Field of view 424 mm wide, 5.00 mm slice spacing. 512x512. CT scan slice. Slice 68/96.

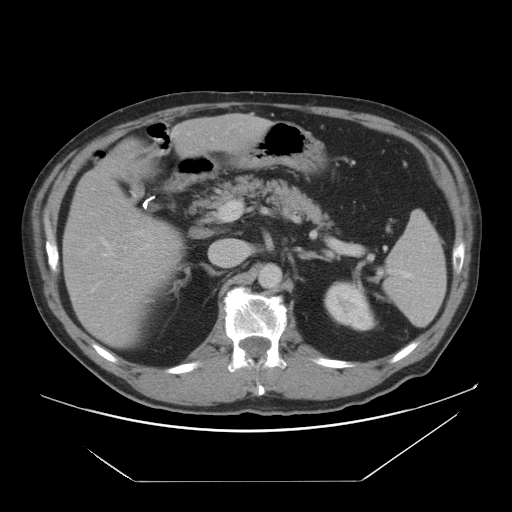 {
  "liver": [
    "(x1=63, y1=139, x2=184, y2=347)",
    "(x1=167, y1=113, x2=272, y2=158)"
  ],
  "kidney": [
    "(x1=327, y1=285, x2=372, y2=329)"
  ]
}